MR | 37x50 | Medial temporal lobe

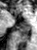

Annotated regions:
- posterior hippocampus: 16, 23, 30, 36